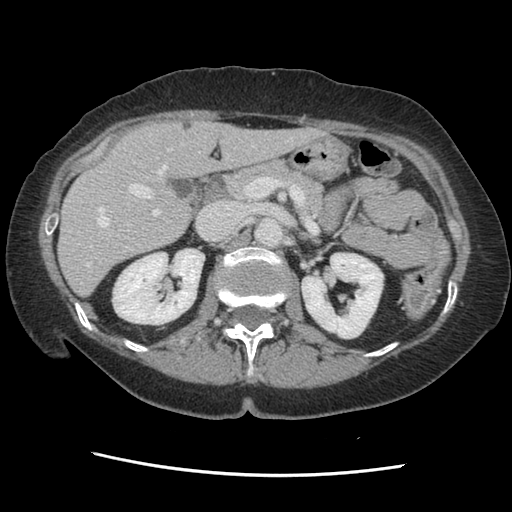 512x512 px. Abdomen. CT image. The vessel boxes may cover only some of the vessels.
hepatic_vessel:
  - left=86, top=262, right=90, bottom=265
  - left=168, top=148, right=171, bottom=150
  - left=98, top=207, right=108, bottom=226
  - left=252, top=145, right=254, bottom=146
  - left=158, top=165, right=166, bottom=174
  - left=153, top=209, right=159, bottom=214
  - left=129, top=184, right=151, bottom=199
liver_tumor:
  - left=183, top=121, right=192, bottom=131